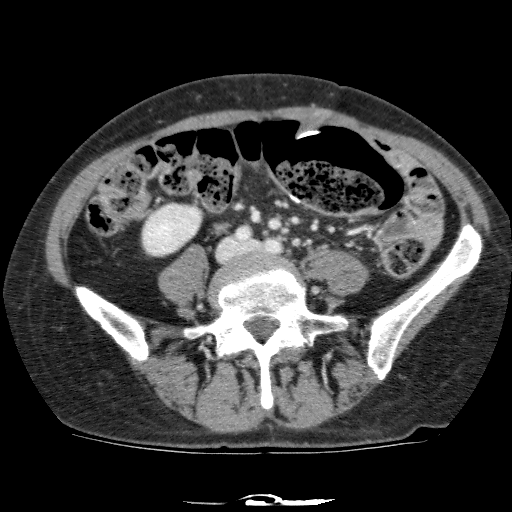 CT slice

kidney:
  - 144 205 199 254